FLAIR MR.
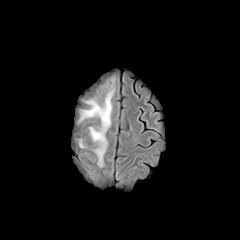
T1-weighted MR.
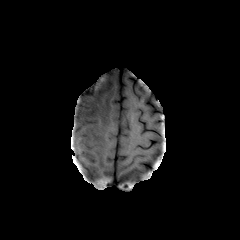
Post-contrast T1-weighted magnetic resonance.
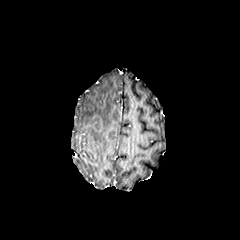
T2-weighted MR image.
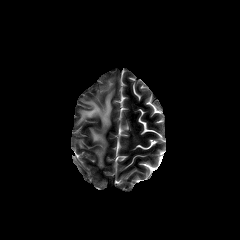
Head
Annotated regions:
• edema: (x1=81, y1=89, x2=114, y2=165)